240x240. Slice 68 of 155.
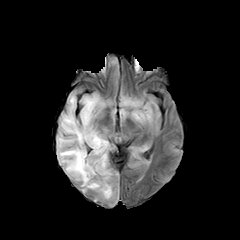
FLAIR MR image.
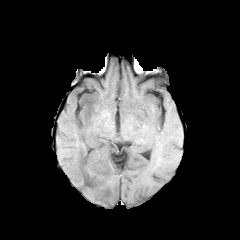
T1-weighted MR.
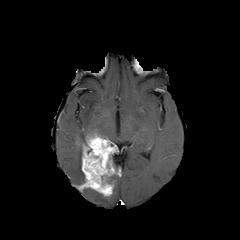
Same slice, post-contrast T1-weighted MR.
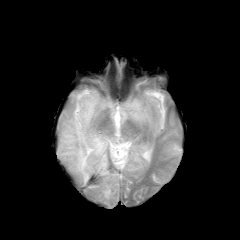
Same slice, T2-weighted MR image.
Enhancing tumor = l=82, t=132, r=115, b=196.
Non-enhancing tumor core = l=106, t=170, r=119, b=185.
Edema = l=120, t=96, r=152, b=123; l=57, t=92, r=105, b=191; l=134, t=146, r=145, b=157.